CT slice | Abdomen
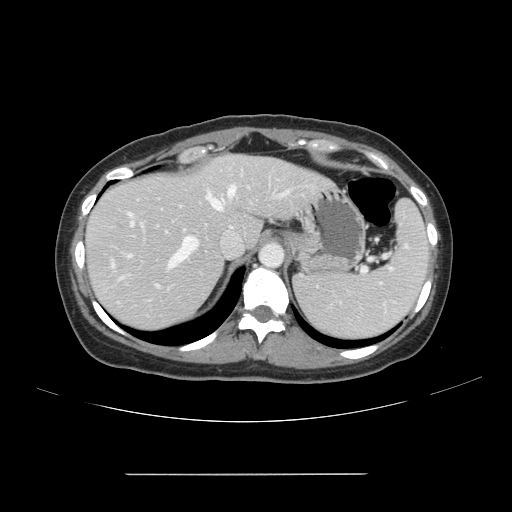
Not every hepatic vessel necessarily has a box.
9 hepatic vessel regions appear at 228, 185, 235, 196; 129, 213, 132, 216; 112, 263, 113, 267; 130, 220, 133, 225; 281, 191, 288, 195; 207, 191, 223, 209; 168, 236, 197, 268; 141, 222, 142, 225; 128, 255, 131, 256.